CT image.

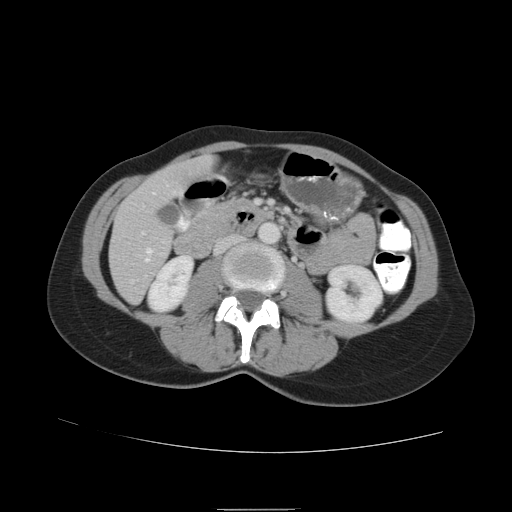 Pancreas = 309:218:374:272, 196:201:239:235.